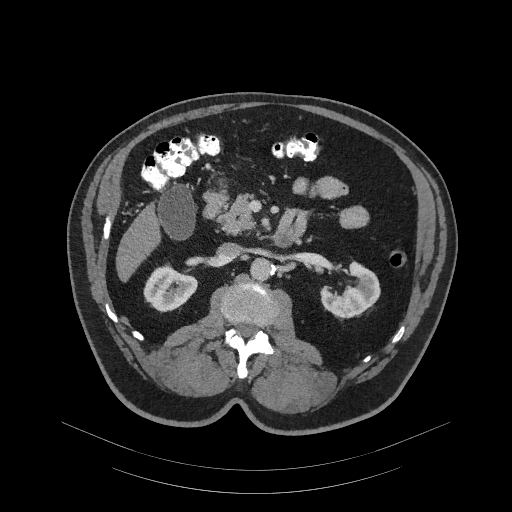
CT

pancreas: [x1=219, y1=194, x2=255, y2=231]